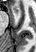
MR.
Anterior hippocampus at (left=12, top=6, right=18, bottom=13).